Computed tomography | Slice 500/677

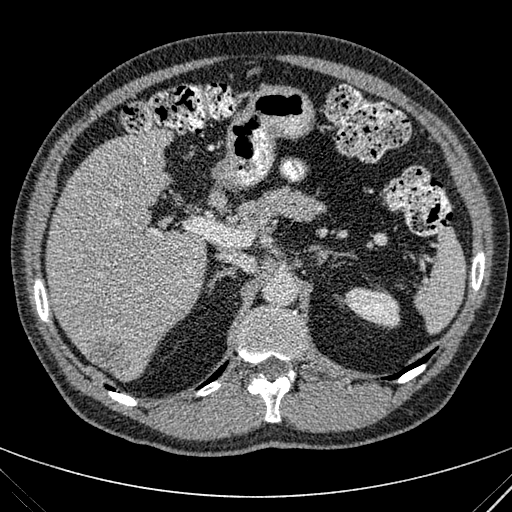

focal liver lesion: (84,333,130,371) | liver: (46,128,204,379) | kidney: (344,288,399,326)